CT scan slice

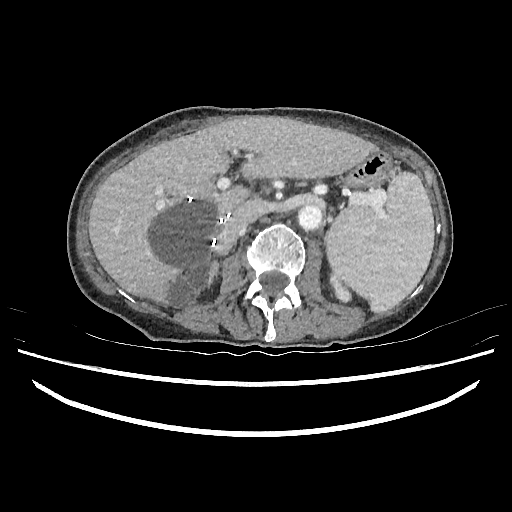 The focal liver lesion is at [150,201,217,306]. The kidney is at [330,277,348,294]. 2 liver regions are bounded by [89,117,372,306], [204,262,217,288].